Liver | 512x512 px | CT

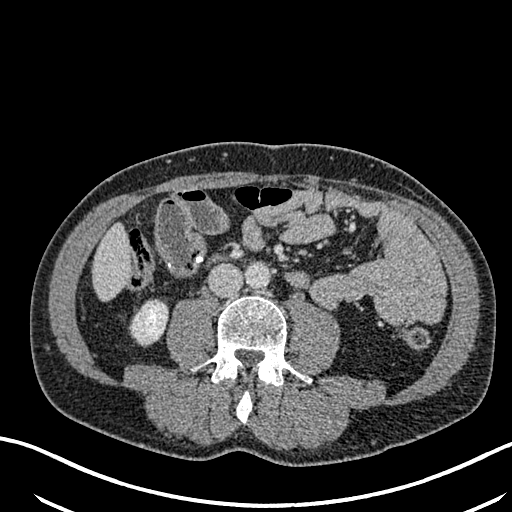 <segmentation>
  <kidney>[132,301,167,343]</kidney>
  <liver>[94,223,128,300]</liver>
</segmentation>